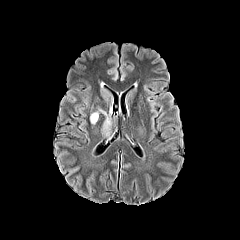
FLAIR MR.
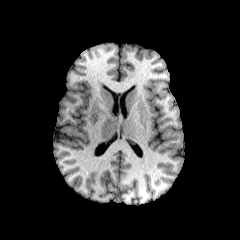
T1-weighted MR of the same slice.
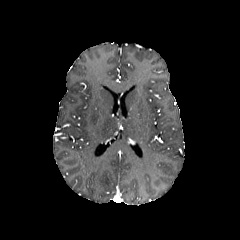
Post-contrast T1-weighted magnetic resonance.
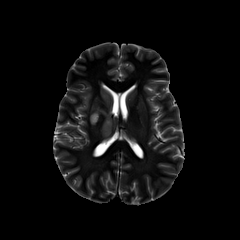
Same slice, T2-weighted MR image.
• edema: <bbox>89, 98, 113, 138</bbox>, <bbox>101, 89, 108, 103</bbox>